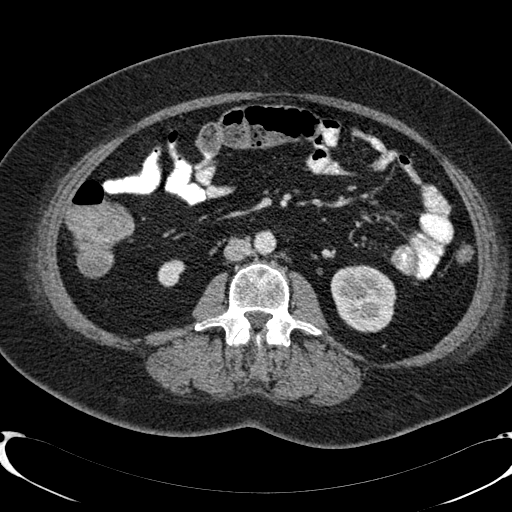
CT slice | Abdomen
kidney: {"x1": 159, "y1": 261, "x2": 183, "y2": 285}, {"x1": 332, "y1": 266, "x2": 395, "y2": 330}